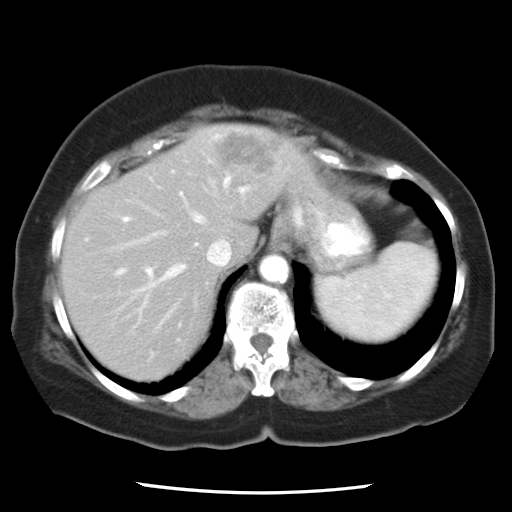

512x512; Computed tomography

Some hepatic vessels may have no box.
9 hepatic vessel regions appear at [x1=223, y1=176, x2=228, y2=184], [x1=195, y1=216, x2=201, y2=221], [x1=167, y1=264, x2=183, y2=276], [x1=146, y1=268, x2=151, y2=275], [x1=206, y1=238, x2=230, y2=266], [x1=139, y1=300, x2=145, y2=316], [x1=123, y1=217, x2=127, y2=220], [x1=239, y1=187, x2=246, y2=192], [x1=119, y1=269, x2=123, y2=272]. The liver tumor is located at [x1=213, y1=129, x2=284, y2=176].